Computed tomography | 512x512 px
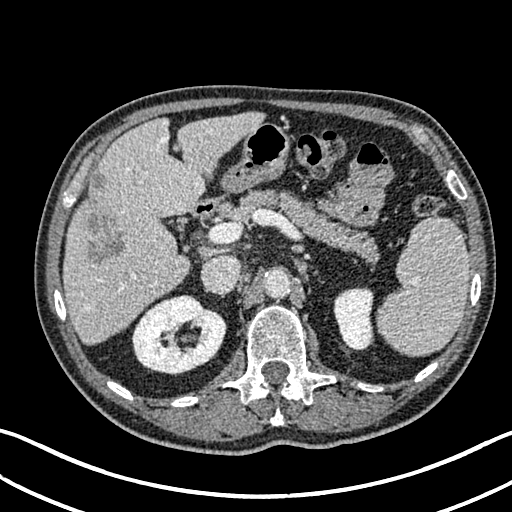
Focal liver lesion — (left=92, top=173, right=106, bottom=187), (left=89, top=211, right=124, bottom=259).
Liver — (left=64, top=112, right=263, bottom=343).
Kidney — (left=133, top=296, right=225, bottom=373), (left=334, top=289, right=372, bottom=348).